Slice index 437; CT image 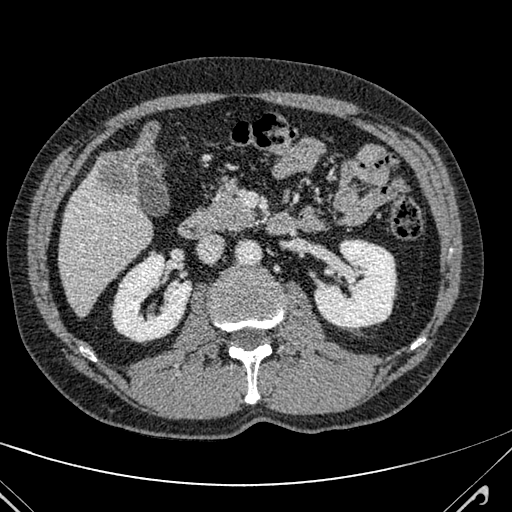

<segmentation>
  <liver_lesion>x1=98, y1=122, x2=159, y2=194</liver_lesion>
  <liver>x1=60, y1=152, x2=150, y2=316</liver>
</segmentation>